CT slice | Slice 80 of 131 | 512x512 px | Abdomen
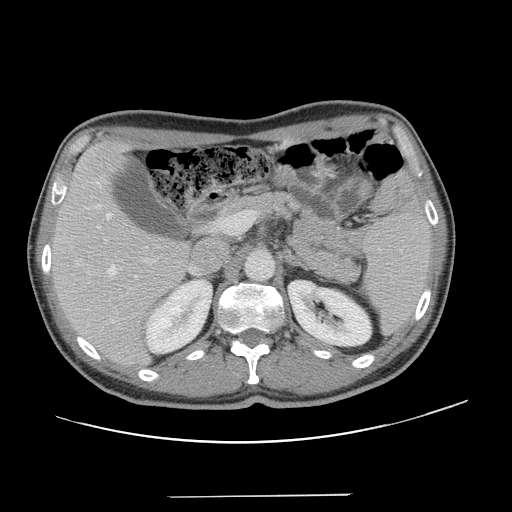 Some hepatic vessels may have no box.
Annotated regions:
- hepatic vessel: <bbox>96, 182, 99, 185</bbox>, <bbox>108, 265, 115, 275</bbox>, <bbox>135, 275, 137, 277</bbox>, <bbox>96, 204, 102, 207</bbox>, <bbox>106, 213, 110, 218</bbox>, <bbox>145, 259, 154, 263</bbox>, <bbox>105, 238, 107, 241</bbox>